CT image. Chest. Slice 137 of 251. 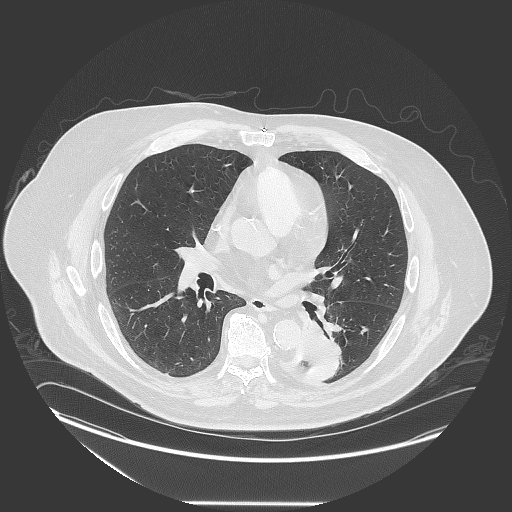 {"lung_tumor": ["region(292, 307, 343, 380)"]}